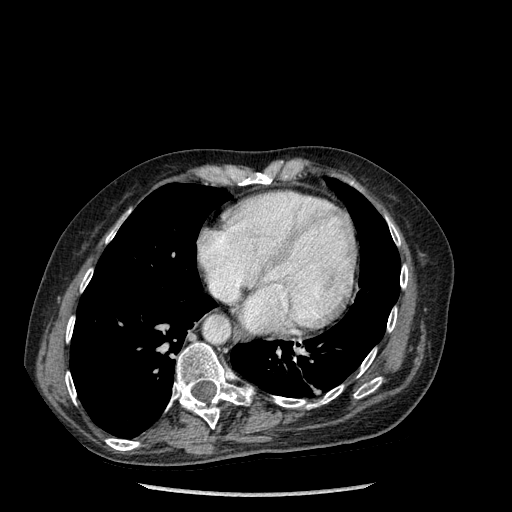 512x512 px; CT; Thorax
Bone at x1=387, y1=307, x2=397, y2=331; x1=237, y1=171, x2=272, y2=185; x1=65, y1=371, x2=76, y2=404; x1=80, y1=268, x2=92, y2=292; x1=357, y1=348, x2=376, y2=377; x1=386, y1=216, x2=400, y2=245; x1=166, y1=342, x2=253, y2=428; x1=400, y1=264, x2=408, y2=288; x1=354, y1=377, x2=382, y2=398; x1=105, y1=210, x2=130, y2=243; x1=66, y1=316, x2=74, y2=342; x1=272, y1=385, x2=343, y2=409; x1=105, y1=438, x2=139, y2=450.
Lung at x1=70, y1=183, x2=230, y2=438; x1=230, y1=179, x2=400, y2=398.